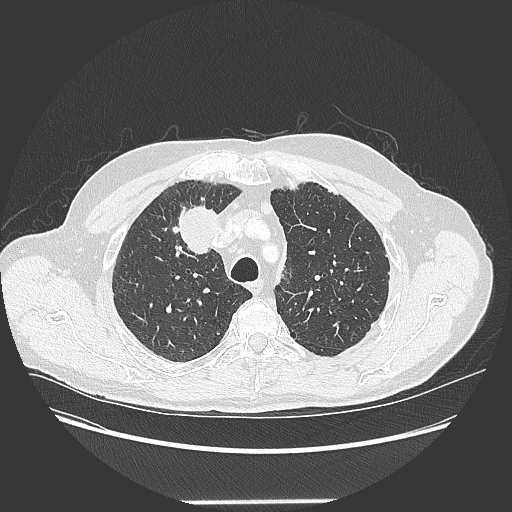
Lung | CT | 512x512
<segmentation>
  <lung_tumor>(172, 196, 219, 253)</lung_tumor>
</segmentation>